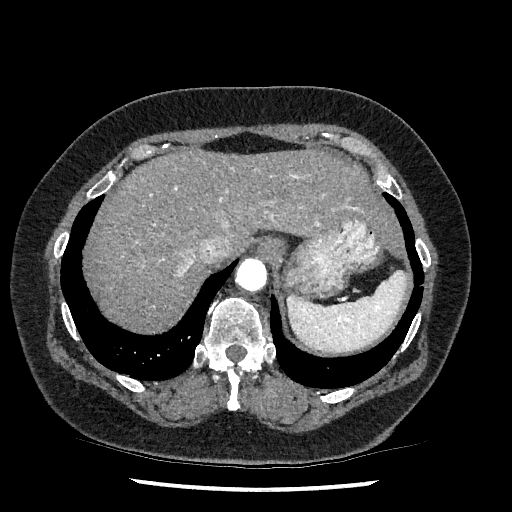 CT scan slice
* liver: (89, 151, 405, 331)